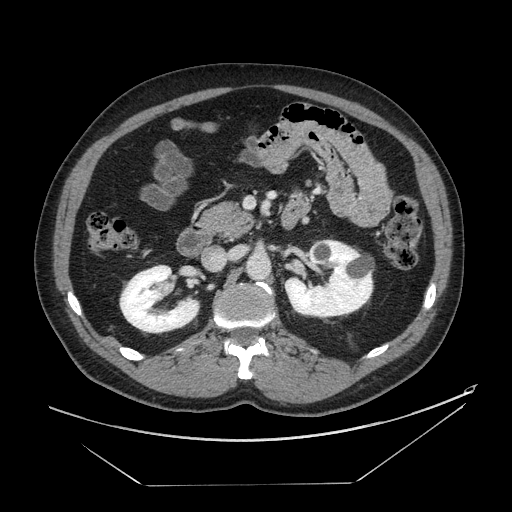
CT slice
Pancreas: x1=199, y1=202, x2=255, y2=239.